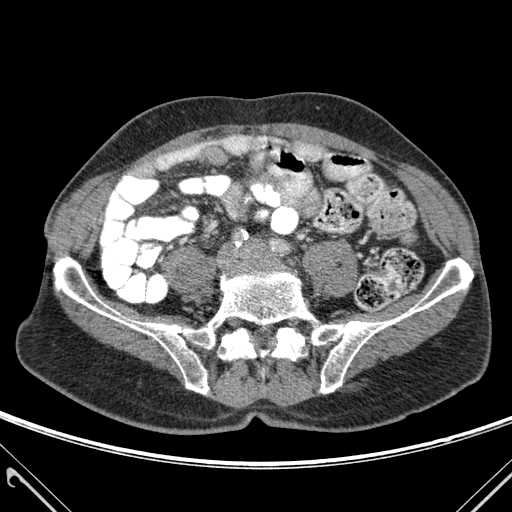

CT scan slice | Image size 512x512
<segmentation>
  <bone>box(311, 258, 473, 393); box(272, 328, 304, 360); box(54, 257, 317, 393); box(220, 328, 256, 359)</bone>
</segmentation>